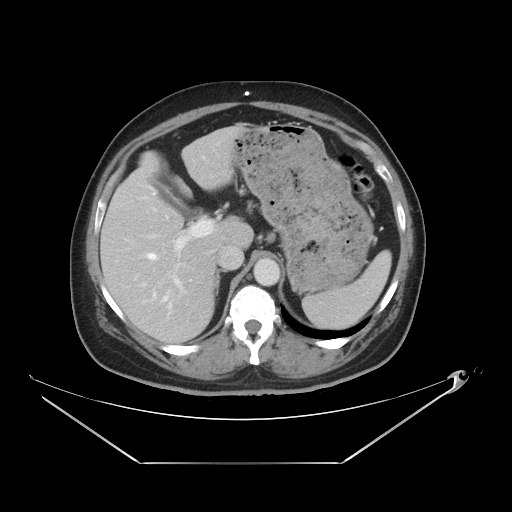
CT scan slice

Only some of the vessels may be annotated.
{"hepatic_vessel": ["(148, 254, 155, 257)", "(176, 236, 185, 249)"]}